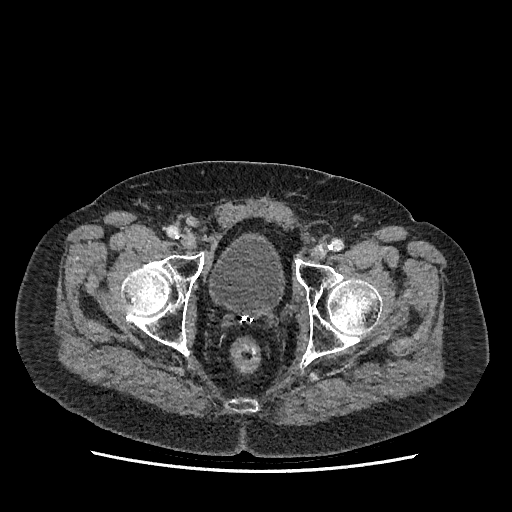
Pelvis. CT scan slice. The urinary bladder is at (209, 238, 282, 315).